Head, Slice 49 of 155
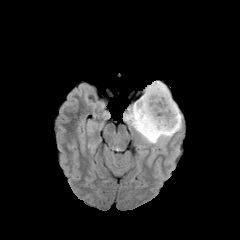
FLAIR MR image.
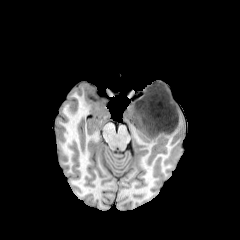
Same slice, T1-weighted magnetic resonance.
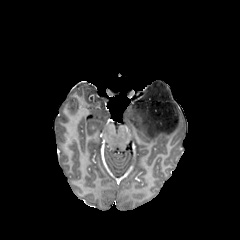
Post-contrast T1-weighted MR.
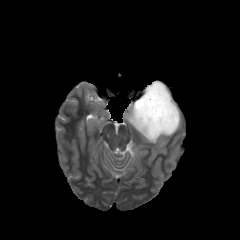
Same slice, T2-weighted MRI.
• edema: [x1=124, y1=99, x2=181, y2=149]
• non-enhancing tumor core: [x1=134, y1=82, x2=178, y2=137]